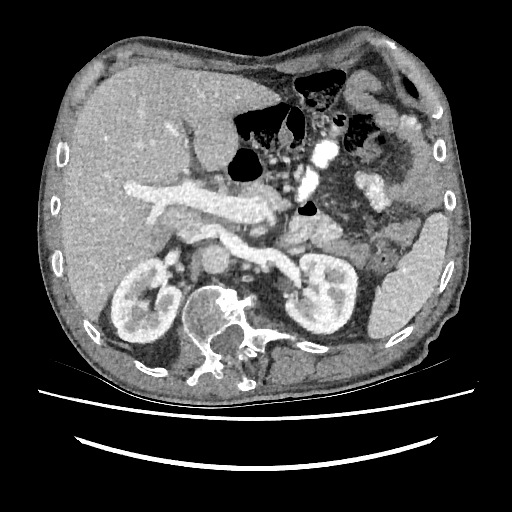 512x512 px. CT scan slice. Kidney at [x1=111, y1=259, x2=181, y2=342], [x1=286, y1=254, x2=356, y2=333].
Liver at [x1=62, y1=64, x2=279, y2=319].